512x512, CT, Slice 15 of 43

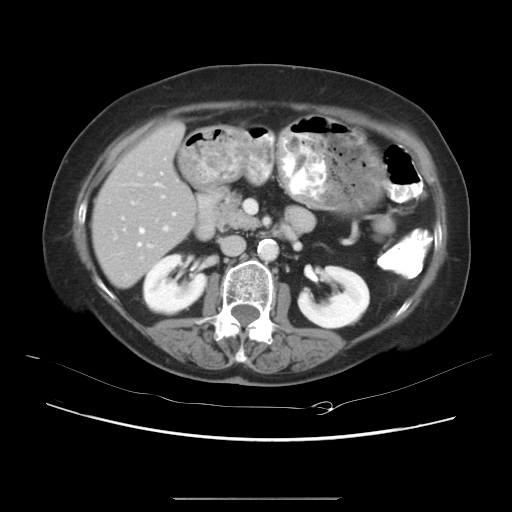 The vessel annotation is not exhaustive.
Annotated regions:
- hepatic vessel: {"x1": 154, "y1": 183, "x2": 162, "y2": 187}, {"x1": 122, "y1": 217, "x2": 123, "y2": 219}, {"x1": 127, "y1": 275, "x2": 128, "y2": 276}, {"x1": 161, "y1": 196, "x2": 164, "y2": 198}, {"x1": 139, "y1": 228, "x2": 143, "y2": 233}, {"x1": 114, "y1": 234, "x2": 116, "y2": 238}, {"x1": 123, "y1": 228, "x2": 124, "y2": 230}, {"x1": 171, "y1": 134, "x2": 172, "y2": 135}, {"x1": 147, "y1": 245, "x2": 152, "y2": 247}, {"x1": 140, "y1": 257, "x2": 142, "y2": 258}, {"x1": 163, "y1": 226, "x2": 168, "y2": 230}, {"x1": 138, "y1": 173, "x2": 142, "y2": 175}, {"x1": 172, "y1": 213, "x2": 174, "y2": 216}, {"x1": 137, "y1": 243, "x2": 141, "y2": 246}, {"x1": 131, "y1": 202, "x2": 136, "y2": 204}